Head
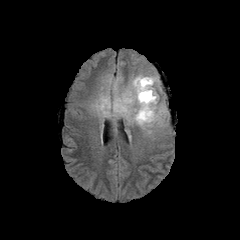
FLAIR magnetic resonance.
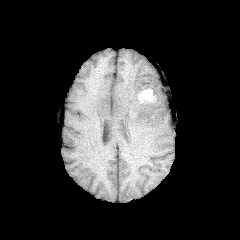
Same slice, T1-weighted MR.
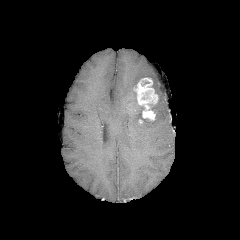
Post-contrast T1-weighted magnetic resonance.
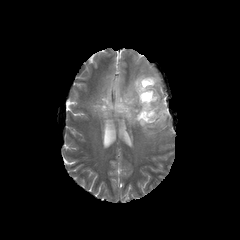
T2-weighted MR.
Annotated regions:
• enhancing tumor: (left=134, top=77, right=158, bottom=121)
• edema: (left=90, top=72, right=170, bottom=136)
• non-enhancing tumor core: (left=124, top=94, right=143, bottom=123), (left=152, top=100, right=160, bottom=121)